CT image. Slice index 29. Image size 512x512. 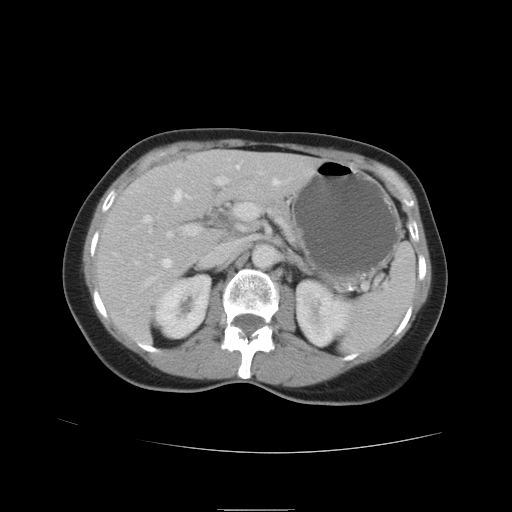

Pancreas: box(263, 197, 302, 248); box(216, 203, 256, 241).